Slice 77/816 | CT image 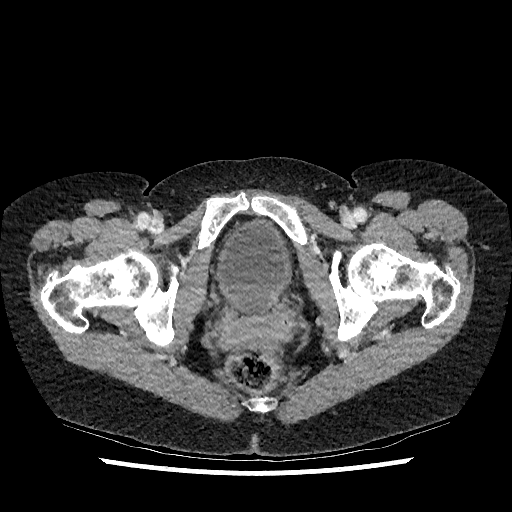 The urinary bladder appears at left=211, top=215, right=294, bottom=295.